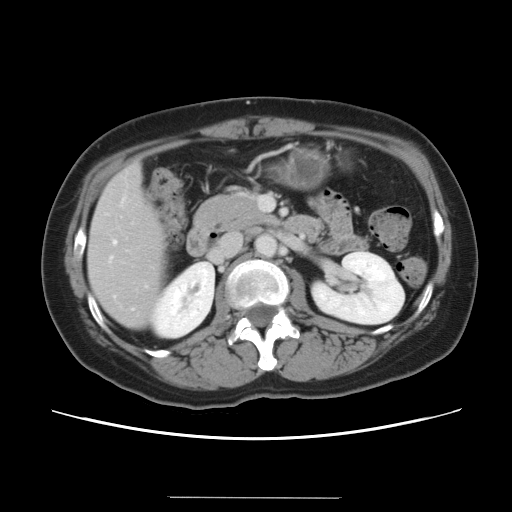

CT image.

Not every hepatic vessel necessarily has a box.
hepatic_vessel:
  - (120, 205, 121, 207)
  - (105, 214, 107, 215)
  - (109, 256, 112, 261)
  - (145, 286, 147, 288)
  - (113, 241, 115, 244)
  - (121, 198, 124, 203)